Pelvis. Slice index 108. Computed tomography. 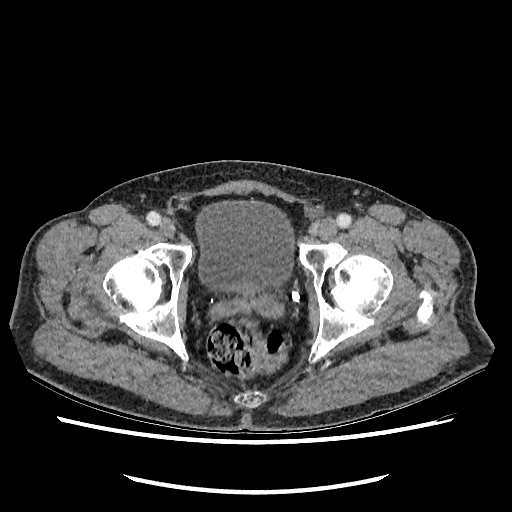

Urinary bladder: 195:200:294:298.